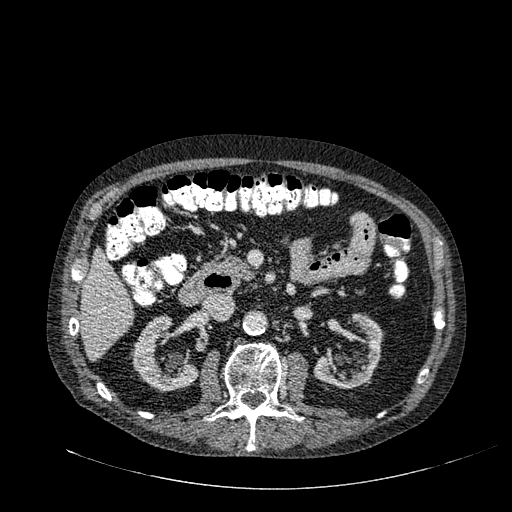
512x512 px; Liver; CT slice
Annotated regions:
• kidney: left=313, top=313, right=383, bottom=388; left=131, top=314, right=198, bottom=391
• liver: left=82, top=249, right=133, bottom=360